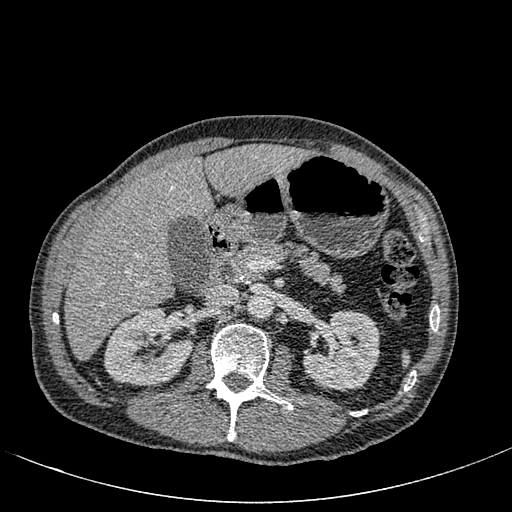

Liver | 512x512 | CT slice
Liver = [x1=65, y1=145, x2=314, y2=359].
Kidney = [x1=104, y1=308, x2=192, y2=385], [x1=303, y1=311, x2=378, y2=390].